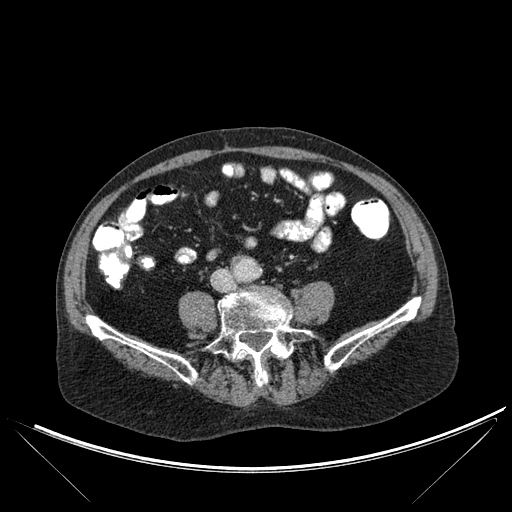 512x512, Computed tomography
Bone: (x1=324, y1=297, x2=420, y2=370), (x1=213, y1=291, x2=307, y2=389), (x1=86, y1=315, x2=197, y2=383).